Pelvis. CT.
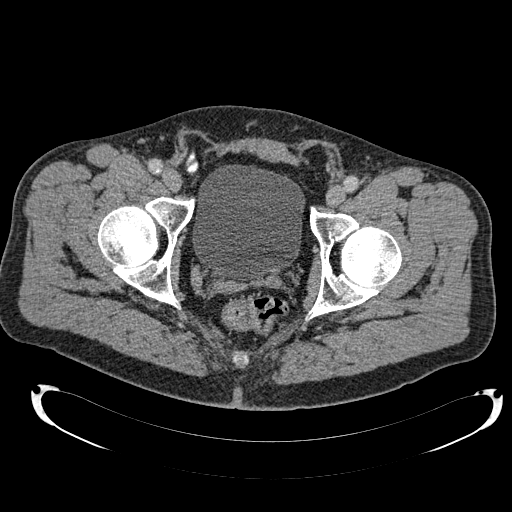

urinary_bladder:
  - l=192, t=164, r=304, b=281